Brain | 240x240 px | Slice 57 of 155
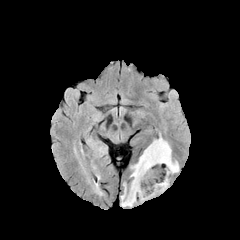
FLAIR MRI.
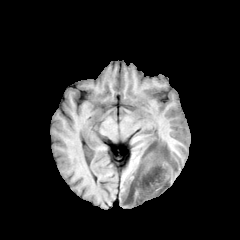
T1-weighted MRI.
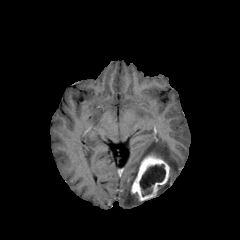
Post-contrast T1-weighted magnetic resonance.
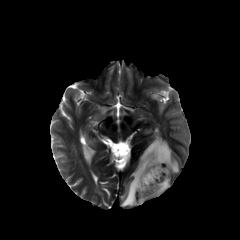
T2-weighted magnetic resonance of the same slice.
Segmented structures:
- non-enhancing tumor core: 140:164:165:190
- enhancing tumor: 130:154:170:201
- edema: 158:179:169:193, 130:136:179:185, 121:182:142:206